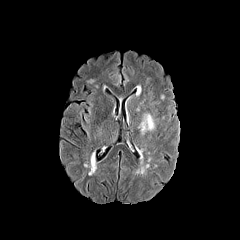
FLAIR MR.
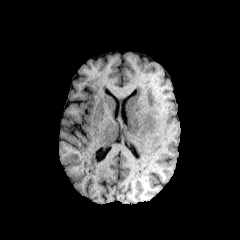
T1-weighted MRI of the same slice.
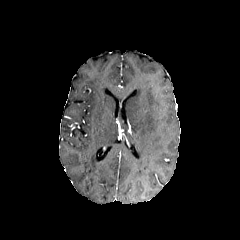
Post-contrast T1-weighted magnetic resonance.
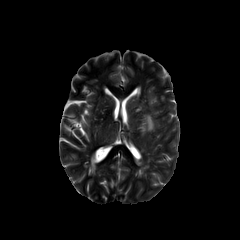
T2-weighted MR image of the same slice.
Image size 240x240.
The edema appears at l=139, t=115, r=154, b=135.